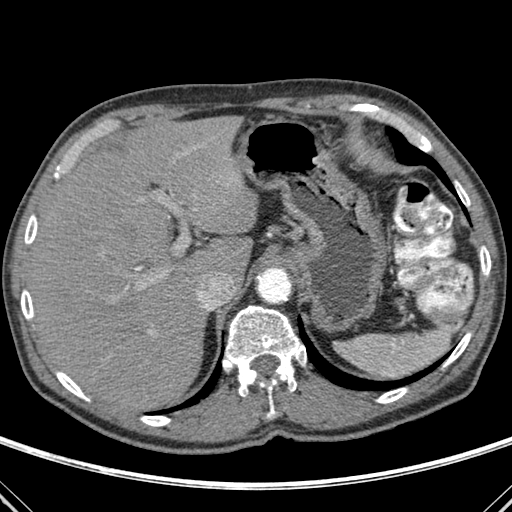
CT scan slice
* lung: (left=298, top=317, right=450, bottom=390), (left=386, top=127, right=468, bottom=219), (left=149, top=355, right=221, bottom=414)
* bone: (left=443, top=333, right=470, bottom=366), (left=24, top=215, right=37, bottom=243), (left=480, top=246, right=490, bottom=275), (left=56, top=372, right=89, bottom=401), (left=140, top=416, right=170, bottom=426), (left=376, top=388, right=407, bottom=403), (left=21, top=290, right=33, bottom=319), (left=414, top=133, right=431, bottom=151), (left=223, top=306, right=306, bottom=417), (left=454, top=181, right=470, bottom=206)
* liver: (left=27, top=116, right=256, bottom=411)